FLAIR MRI.
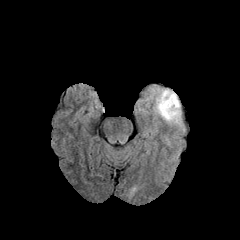
T1-weighted MR.
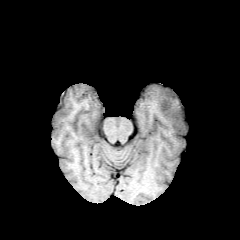
Post-contrast T1-weighted magnetic resonance.
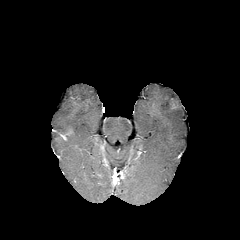
T2-weighted MR.
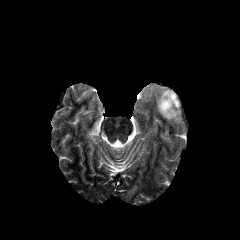
Image size 240x240
Annotated regions:
• edema: x1=135 y1=84 x2=185 y2=139